Slice 71 of 155; Brain
FLAIR MR image.
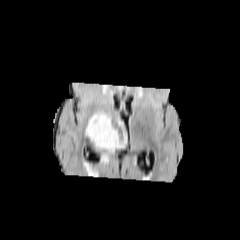
T1-weighted MR.
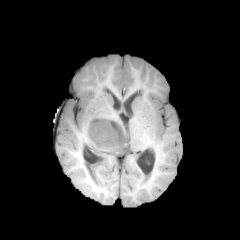
Post-contrast T1-weighted magnetic resonance.
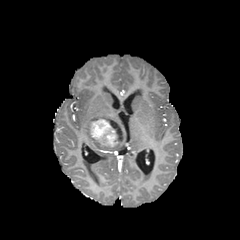
T2-weighted MR image.
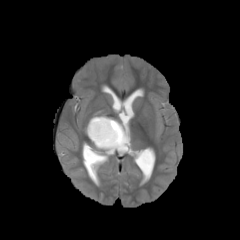
non-enhancing tumor core: (left=86, top=115, right=127, bottom=142) | enhancing tumor: (left=88, top=118, right=123, bottom=147)